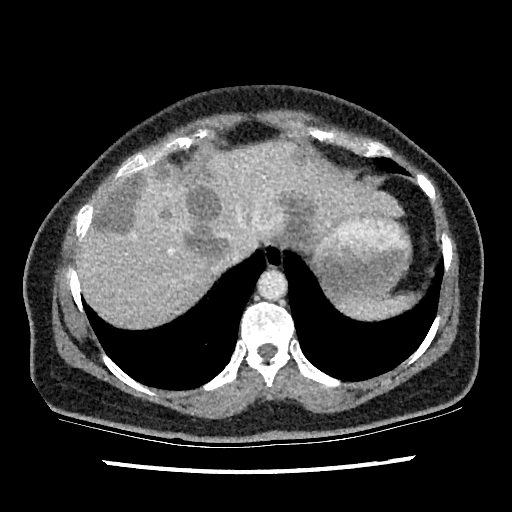

Abdomen, CT
8 focal liver lesion regions are bounded by 291, 148, 306, 166; 93, 172, 146, 233; 187, 186, 220, 220; 157, 164, 169, 179; 184, 226, 227, 258; 180, 156, 211, 184; 159, 212, 170, 218; 272, 190, 317, 247. 2 liver regions are located at 96, 182, 120, 214; 77, 142, 401, 327.